FLAIR MR.
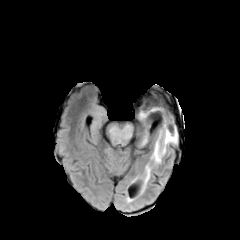
T1-weighted MRI.
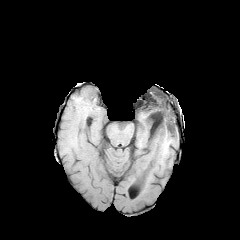
Post-contrast T1-weighted MR.
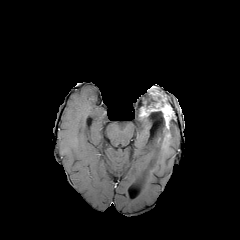
T2-weighted MR image.
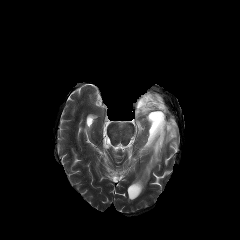
Non-enhancing tumor core — [145, 110, 168, 145], [141, 102, 161, 107].
Enhancing tumor — [139, 103, 171, 143].
Edema — [150, 126, 177, 165], [139, 164, 151, 193].